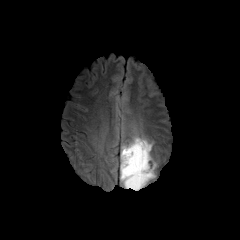
FLAIR MRI.
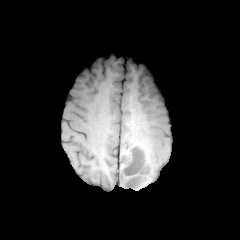
Same slice, T1-weighted MR.
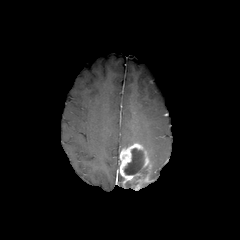
Post-contrast T1-weighted MR image.
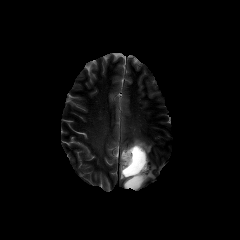
T2-weighted magnetic resonance.
Head
Non-enhancing tumor core at x1=124, y1=148, x2=144, y2=174.
Edema at x1=120, y1=135, x2=156, y2=179.
Enhancing tumor at x1=120, y1=143, x2=152, y2=190.